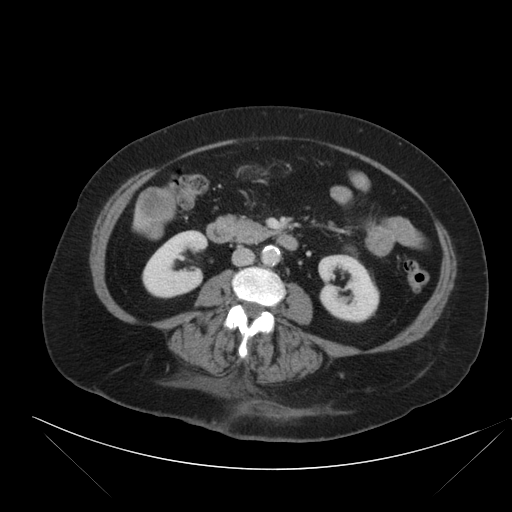 Computed tomography
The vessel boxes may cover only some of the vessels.
{"liver_tumor": ["[x1=138, y1=188, x2=174, y2=238]"]}